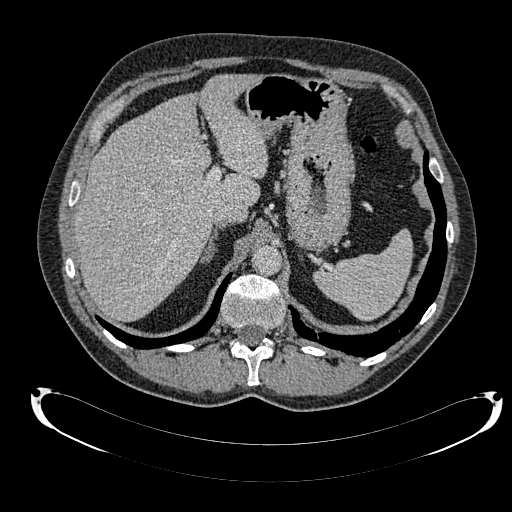 Computed tomography
{"liver": ["x1=75, y1=74, x2=267, y2=321"]}